36x48 | MR image 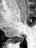 posterior_hippocampus:
  - (left=12, top=36, right=23, bottom=42)